Slice index 75. 240x240 px. Head.
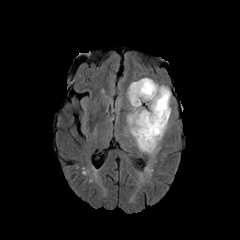
FLAIR MRI.
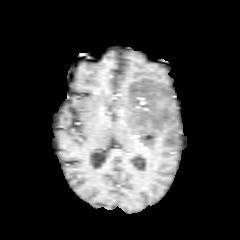
T1-weighted magnetic resonance.
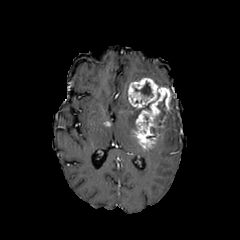
Post-contrast T1-weighted MR image.
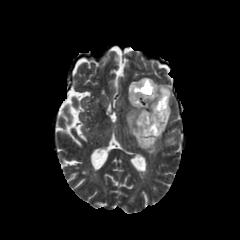
Same slice, T2-weighted MR.
The enhancing tumor appears at [x1=128, y1=78, x2=170, y2=148]. The edema is at [x1=126, y1=90, x2=171, y2=155]. 3 non-enhancing tumor core regions are bounded by [x1=141, y1=101, x2=154, y2=112], [x1=151, y1=95, x2=166, y2=132], [x1=140, y1=82, x2=152, y2=102].